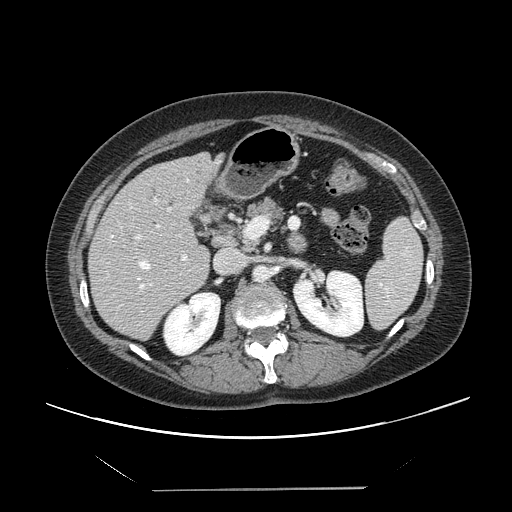

CT image.

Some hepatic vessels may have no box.
Hepatic vessel = (left=156, top=224, right=160, bottom=228), (left=135, top=234, right=143, bottom=239), (left=166, top=208, right=171, bottom=211), (left=154, top=198, right=157, bottom=203), (left=178, top=234, right=182, bottom=237), (left=137, top=258, right=150, bottom=270), (left=108, top=235, right=113, bottom=240), (left=187, top=179, right=188, bottom=181), (left=246, top=217, right=261, bottom=237), (left=181, top=253, right=188, bottom=261), (left=137, top=277, right=152, bottom=294), (left=127, top=203, right=133, bottom=209), (left=215, top=249, right=243, bottom=272), (left=118, top=222, right=120, bottom=227).